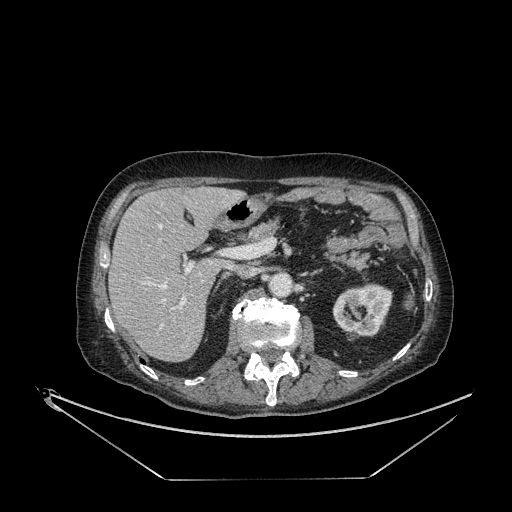 CT slice
The kidney is located at [333, 284, 391, 335]. The liver lies within [108, 187, 243, 361].